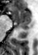
38x55 px, Magnetic resonance
anterior hippocampus: bbox(11, 7, 30, 24) | posterior hippocampus: bbox(19, 25, 29, 29)